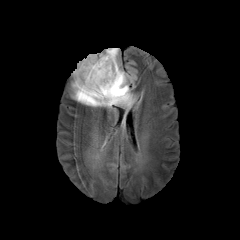
FLAIR MR image.
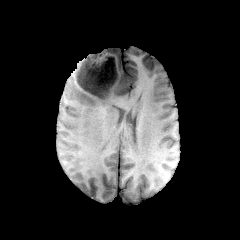
T1-weighted MRI.
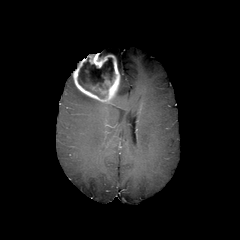
Post-contrast T1-weighted MRI.
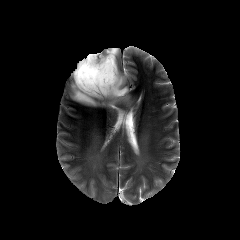
T2-weighted MR image.
240x240
Edema: bounding box (71, 48, 136, 111).
Non-enhancing tumor core: bounding box (99, 52, 115, 60), (78, 57, 114, 98).
Enhancing tumor: bounding box (73, 53, 119, 103).